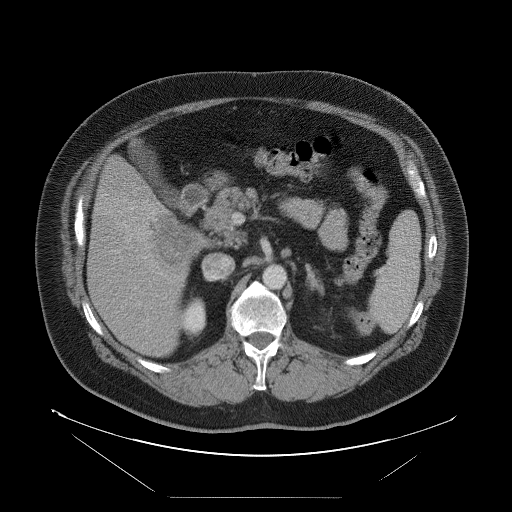 Computed tomography, Image size 512x512
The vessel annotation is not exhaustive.
{
  "hepatic_vessel": [
    "(125, 234, 132, 242)",
    "(135, 286, 136, 288)",
    "(136, 301, 141, 305)",
    "(144, 257, 145, 258)",
    "(118, 222, 128, 232)",
    "(149, 231, 151, 233)",
    "(159, 272, 161, 274)",
    "(152, 218, 156, 220)"
  ],
  "liver_tumor": [
    "(157, 215, 204, 269)"
  ]
}